CT slice 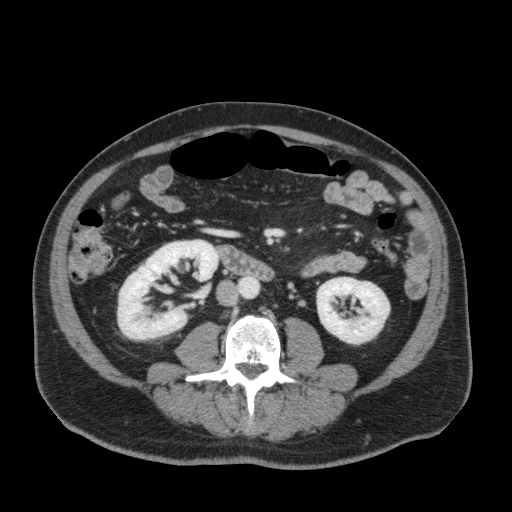 Kidney — <bbox>317, 277, 389, 343</bbox>, <bbox>118, 240, 218, 339</bbox>.